CT scan slice; Image width 437 mm; Slice index 517

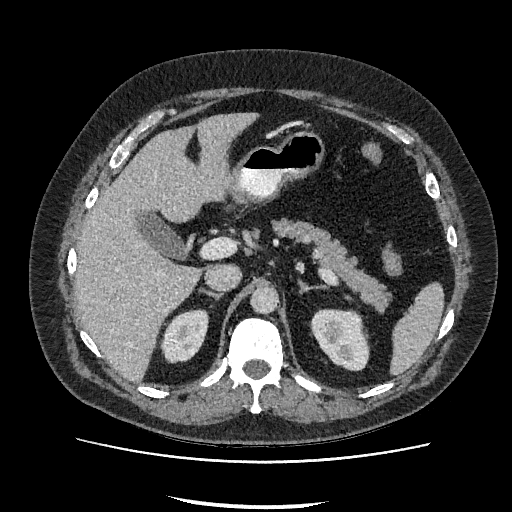
Kidney: bounding box (x1=312, y1=311, x2=367, y2=369), (x1=163, y1=311, x2=207, y2=360).
Liver: bounding box (x1=76, y1=113, x2=257, y2=380).